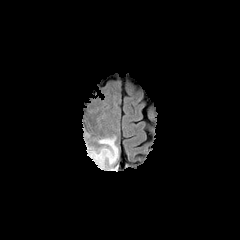
FLAIR MR.
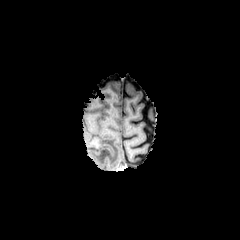
T1-weighted MR.
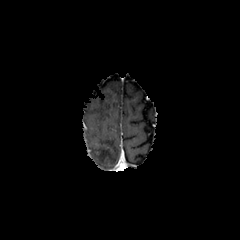
Same slice, post-contrast T1-weighted MR image.
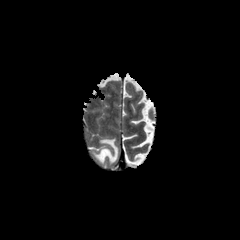
T2-weighted MR image.
Edema: x1=98 y1=139 x2=118 y2=163.